CT scan slice; 512x512 px; Slice index 636; Thorax

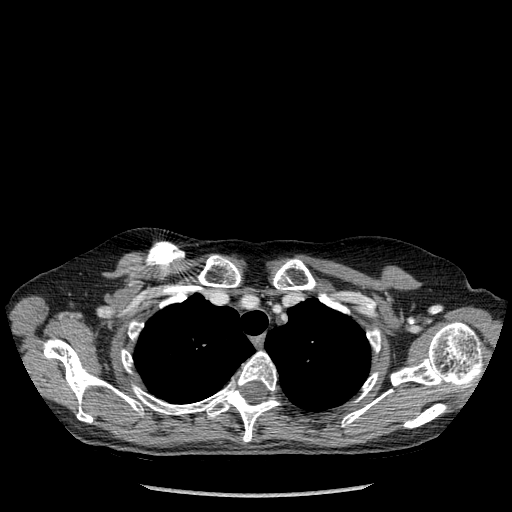
{"bone": ["[366, 328, 380, 352]", "[355, 372, 378, 401]", "[121, 349, 132, 372]", "[128, 320, 143, 339]", "[198, 255, 240, 289]", "[319, 292, 349, 313]", "[391, 322, 482, 389]", "[273, 259, 316, 291]", "[43, 338, 279, 441]", "[341, 389, 393, 426]", "[403, 404, 446, 428]", "[159, 286, 188, 307]"], "lung": ["[265, 298, 370, 411]", "[134, 293, 267, 403]"]}